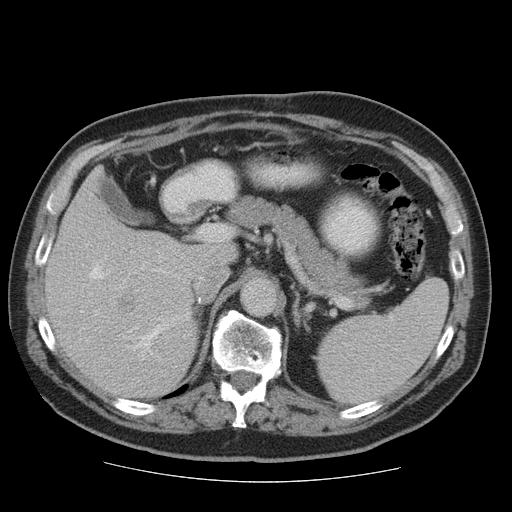

CT; Liver

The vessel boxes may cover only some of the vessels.
{"partial": true, "liver_tumor": ["x1=115 y1=294 x2=137 y2=316"], "hepatic_vessel": {"n_total": 18, "boxes": ["x1=171 y1=311 x2=188 y2=324", "x1=174 y1=251 x2=177 y2=254", "x1=138 y1=247 x2=142 y2=249", "x1=111 y1=296 x2=115 y2=304", "x1=93 y1=251 x2=96 y2=253", "x1=79 y1=327 x2=84 y2=332", "x1=108 y1=266 x2=111 y2=271", "x1=129 y1=326 x2=138 y2=332", "x1=95 y1=310 x2=98 y2=314", "x1=167 y1=244 x2=171 y2=249", "x1=127 y1=316 x2=168 y2=360", "x1=89 y1=263 x2=104 y2=278", "x1=125 y1=337 x2=129 y2=338", "x1=116 y1=286 x2=124 y2=288", "x1=152 y1=267 x2=180 y2=278"]}}